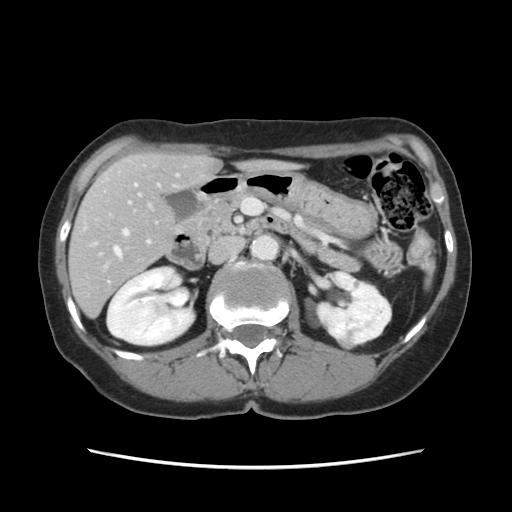
Abdomen, CT, 512x512
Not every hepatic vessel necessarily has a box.
5 hepatic vessel regions appear at (114, 247, 120, 256), (147, 241, 149, 243), (123, 230, 128, 234), (134, 184, 136, 186), (128, 202, 130, 203).